FLAIR MR.
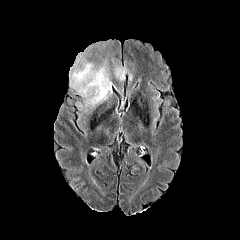
T1-weighted MR image.
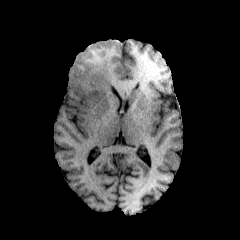
Post-contrast T1-weighted MRI.
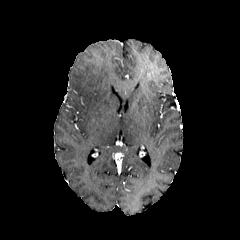
T2-weighted MR image.
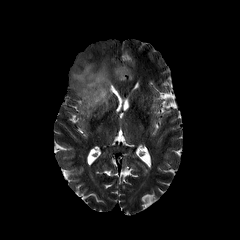
Image size 240x240.
Edema = bbox(114, 63, 128, 81); bbox(70, 57, 114, 113).